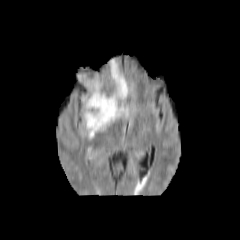
FLAIR MR image.
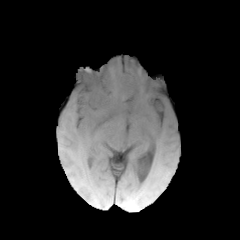
T1-weighted magnetic resonance of the same slice.
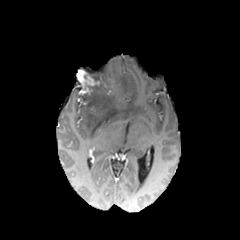
Post-contrast T1-weighted MR.
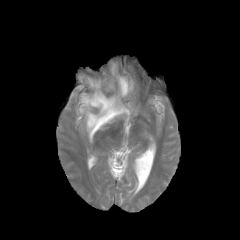
Same slice, T2-weighted magnetic resonance.
Brain
Non-enhancing tumor core: x1=76, y1=68, x2=114, y2=112.
Enhancing tumor: x1=77, y1=69, x2=95, y2=95.
Edema: x1=79, y1=61, x2=135, y2=138.